240x240
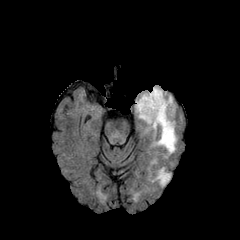
FLAIR magnetic resonance.
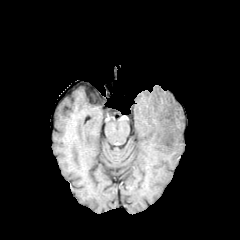
T1-weighted magnetic resonance.
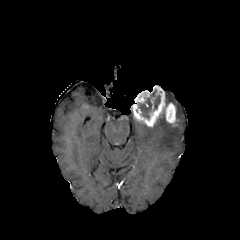
Post-contrast T1-weighted MR image.
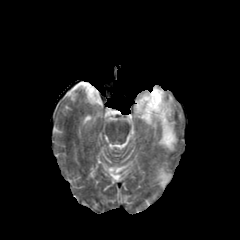
T2-weighted MR of the same slice.
{
  "non-enhancing_tumor_core": [
    "(154, 96, 160, 109)",
    "(138, 98, 151, 117)"
  ],
  "edema": [
    "(157, 167, 170, 184)",
    "(152, 118, 177, 153)"
  ],
  "enhancing_tumor": [
    "(132, 85, 175, 127)"
  ]
}